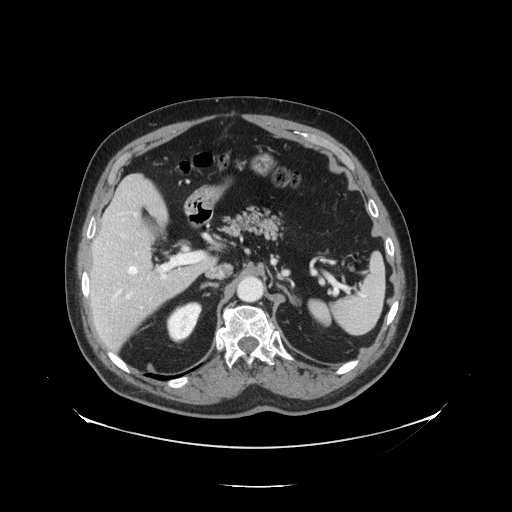

Abdomen | CT scan slice
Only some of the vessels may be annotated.
hepatic vessel: rect(194, 261, 198, 262); rect(132, 213, 137, 215); rect(127, 294, 130, 299); rect(115, 290, 120, 296); rect(158, 265, 172, 279); rect(128, 267, 138, 274); rect(135, 253, 137, 254)